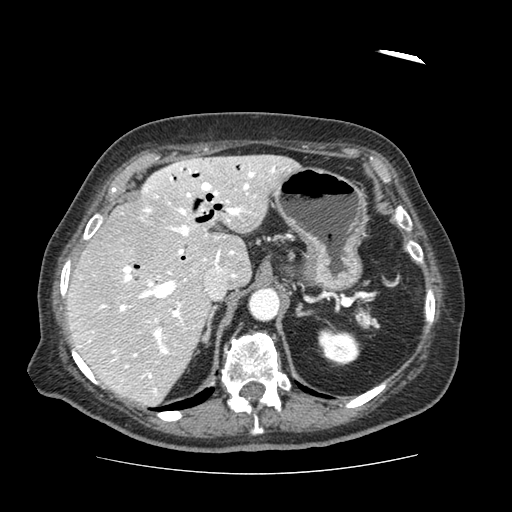

Abdomen. CT image.

The pancreas is located at bbox=[359, 311, 374, 326].